Brain.
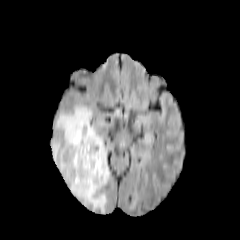
FLAIR MR.
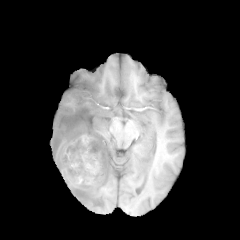
T1-weighted MR.
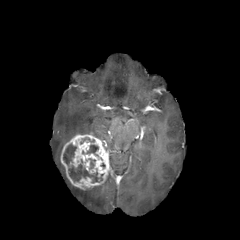
Post-contrast T1-weighted MR image.
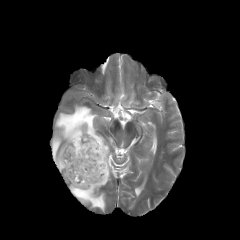
T2-weighted magnetic resonance.
Edema — bbox(51, 104, 109, 211).
Enhancing tumor — bbox(60, 132, 111, 190).
Non-enhancing tumor core — bbox(62, 144, 103, 183); bbox(88, 144, 98, 156).